Slice 362 of 547. Field of view 385x385 mm. CT image. Image size 512x512.
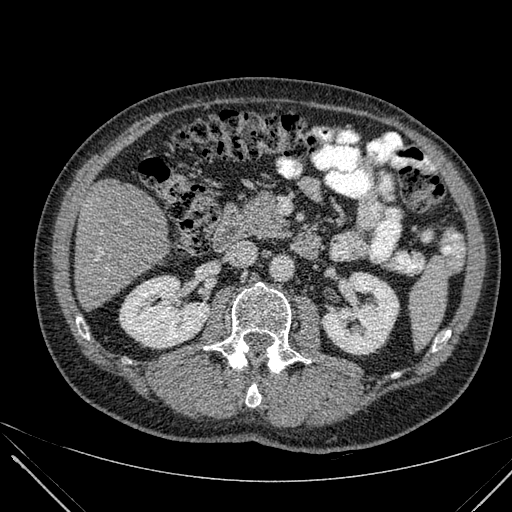 <segmentation>
  <kidney>(x1=323, y1=273, x2=398, y2=354), (x1=120, y1=276, x2=208, y2=347)</kidney>
  <liver>(x1=74, y1=179, x2=172, y2=309)</liver>
</segmentation>